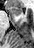 Medial temporal lobe, MRI slice
{
  "anterior_hippocampus": [
    "12, 7, 22, 15"
  ]
}